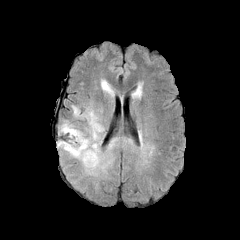
FLAIR MRI.
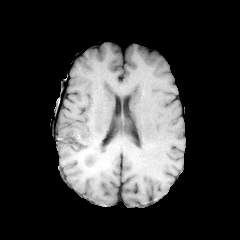
Same slice, T1-weighted MR.
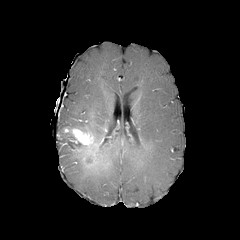
Same slice, post-contrast T1-weighted magnetic resonance.
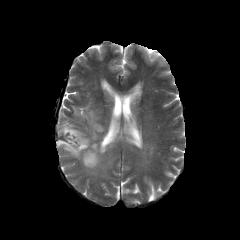
T2-weighted MR.
Head
The non-enhancing tumor core appears at 59 128 101 167. 3 edema regions are bounded by 131 88 141 98, 100 79 115 101, 57 100 117 175. The enhancing tumor is at 63 127 89 145.